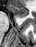 MRI; Medial temporal lobe; 36x47

The anterior hippocampus is located at region(10, 6, 28, 16).